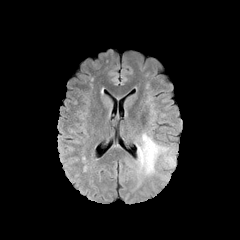
FLAIR MR image.
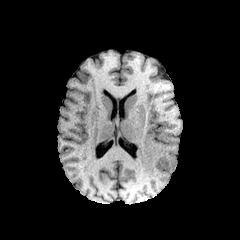
Same slice, T1-weighted MR.
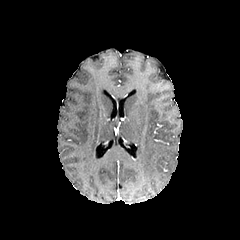
Post-contrast T1-weighted magnetic resonance.
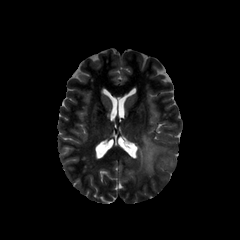
T2-weighted magnetic resonance.
Head.
Edema — (135,133,166,175), (167,158,175,166).